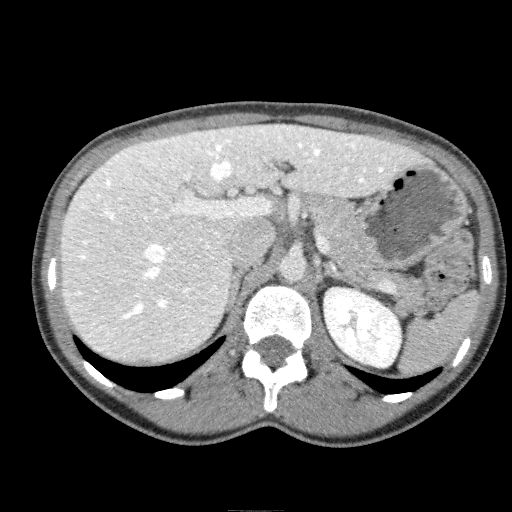 Abdomen. CT image. liver: x1=60, y1=123, x2=433, y2=361 | kidney: x1=324, y1=288, x2=400, y2=367